Slice 66 of 155. Field of view 240 mm wide, 1.00 mm slice spacing.
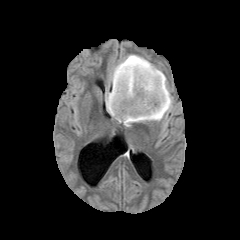
FLAIR MRI.
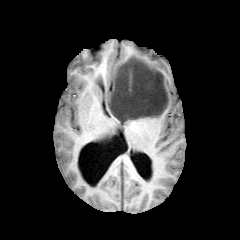
T1-weighted magnetic resonance of the same slice.
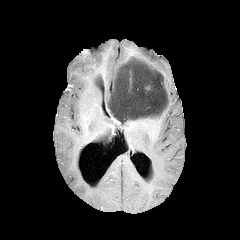
Post-contrast T1-weighted magnetic resonance of the same slice.
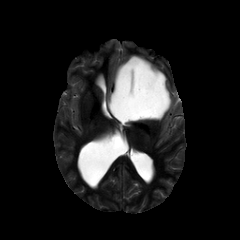
T2-weighted magnetic resonance.
non-enhancing tumor core: left=108, top=57, right=168, bottom=123 | edema: left=104, top=52, right=173, bottom=128